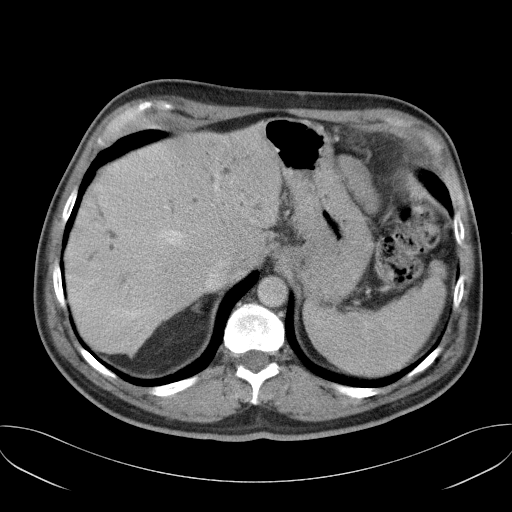
CT

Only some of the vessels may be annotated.
Hepatic vessel = <bbox>215, 184, 216, 188</bbox>, <bbox>217, 175, 219, 181</bbox>, <bbox>161, 230, 181, 243</bbox>.